Brain; 240x240; Slice 106/155
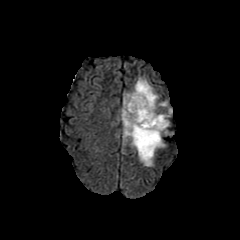
FLAIR MRI.
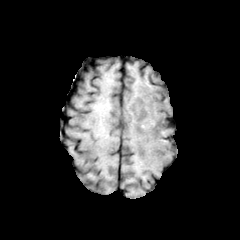
T1-weighted MRI.
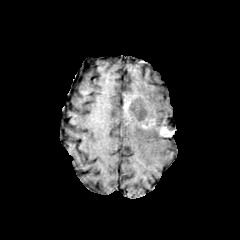
Same slice, post-contrast T1-weighted MR image.
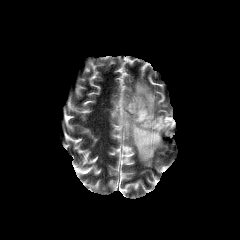
T2-weighted MR image.
<segmentation>
  <non-enhancing_tumor_core>(x1=122, y1=96, x2=155, y2=128)</non-enhancing_tumor_core>
  <edema>(x1=123, y1=78, x2=171, y2=131), (x1=120, y1=108, x2=164, y2=165)</edema>
  <enhancing_tumor>(x1=156, y1=122, x2=169, y2=135)</enhancing_tumor>
</segmentation>